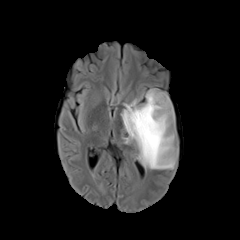
FLAIR MRI.
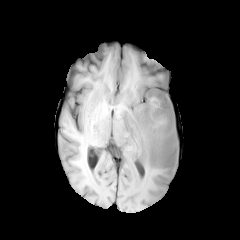
T1-weighted MR image.
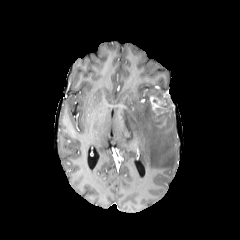
Post-contrast T1-weighted MR.
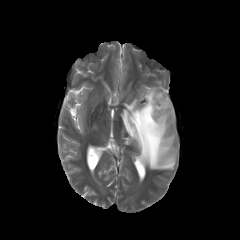
T2-weighted MR image.
240x240 px. Brain.
<segmentation>
  <non-enhancing_tumor_core>[147,88,175,129]</non-enhancing_tumor_core>
  <edema>[120,85,178,173]</edema>
  <enhancing_tumor>[150,96,160,110]</enhancing_tumor>
</segmentation>